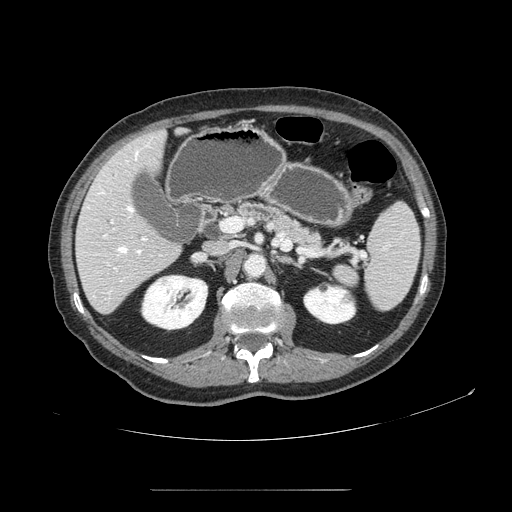 CT

The pancreas lies within l=234, t=200, r=326, b=251.